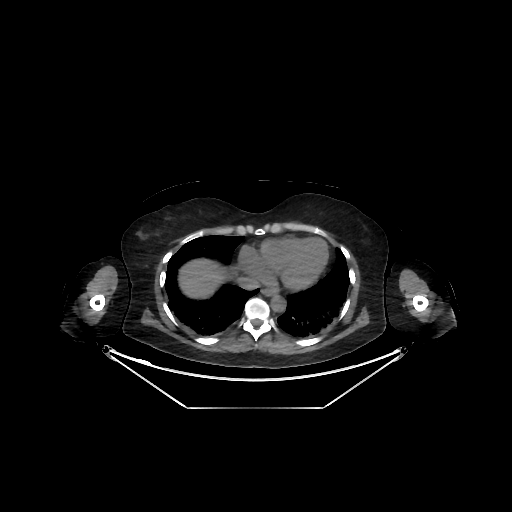

CT scan slice. Abdomen. 512x512 px. Liver at bbox(179, 259, 227, 297).